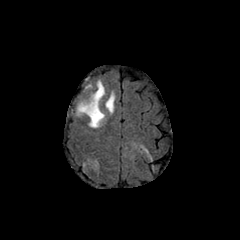
FLAIR MR.
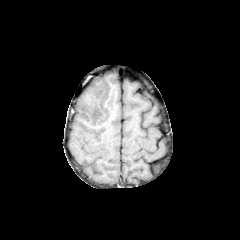
T1-weighted MRI of the same slice.
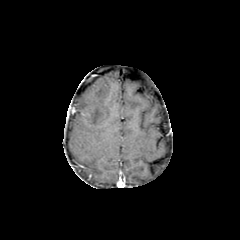
Post-contrast T1-weighted MR.
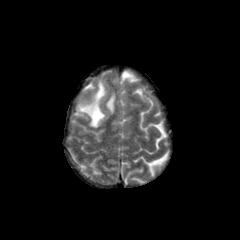
T2-weighted MR.
Image size 240x240
2 edema regions are bounded by x1=105 y1=92 x2=115 y2=114, x1=76 y1=81 x2=105 y2=127.